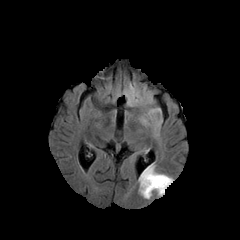
FLAIR MR.
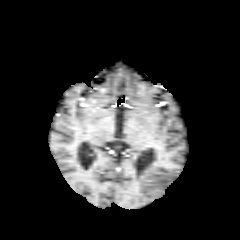
Same slice, T1-weighted magnetic resonance.
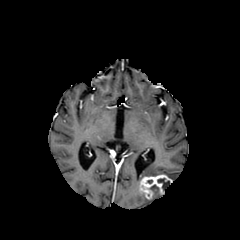
Post-contrast T1-weighted MR image.
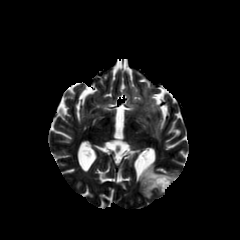
T2-weighted MR image.
240x240. Head.
enhancing tumor: x1=139, y1=174, x2=172, y2=198 | edema: x1=151, y1=187, x2=164, y2=197; x1=137, y1=161, x2=163, y2=185 | non-enhancing tumor core: x1=158, y1=179, x2=170, y2=190